CT image 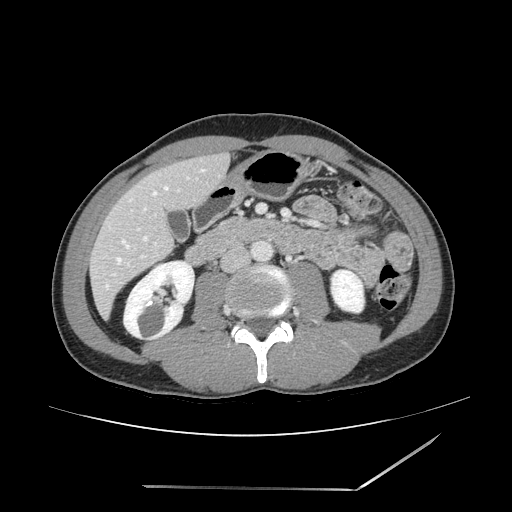
The pancreas is bounded by <bbox>200, 218, 244, 241</bbox>.